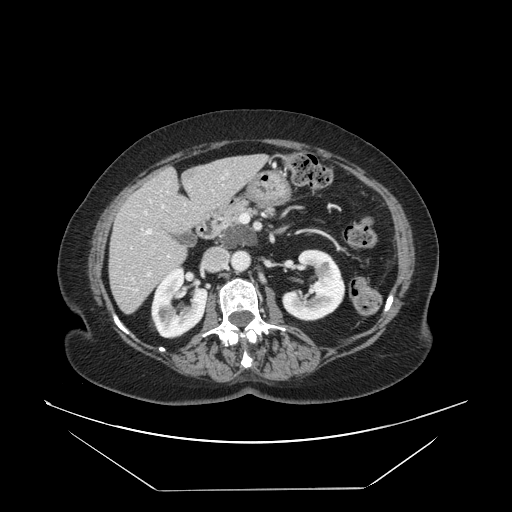

CT | 512x512 px
<segmentation>
  <pancreas>box(210, 196, 262, 248)</pancreas>
  <pancreatic_tumor>box(220, 225, 256, 248)</pancreatic_tumor>
</segmentation>